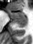
MR image
Posterior hippocampus at x1=14, y1=20, x2=26, y2=27.
Anterior hippocampus at x1=8, y1=10, x2=26, y2=19.